Brain
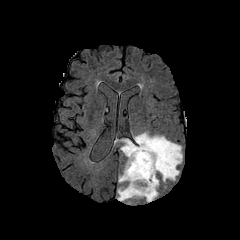
FLAIR MR image.
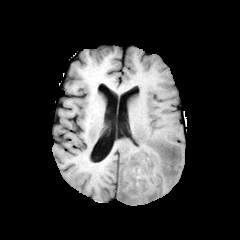
T1-weighted MRI.
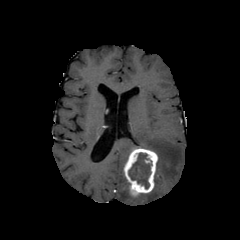
Same slice, post-contrast T1-weighted MR.
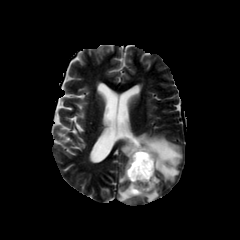
T2-weighted MR image.
<segmentation>
  <edema><bbox>114, 137, 134, 157</bbox>, <bbox>118, 174, 159, 203</bbox>, <bbox>118, 174, 126, 183</bbox>, <bbox>133, 132, 182, 182</bbox></edema>
  <non-enhancing_tumor_core><bbox>137, 178, 147, 187</bbox>, <bbox>129, 153, 149, 179</bbox></non-enhancing_tumor_core>
  <enhancing_tumor><bbox>123, 145, 158, 197</bbox></enhancing_tumor>
</segmentation>